FLAIR MR.
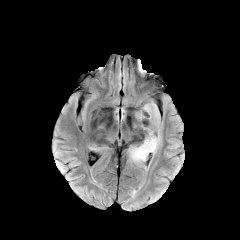
T1-weighted magnetic resonance.
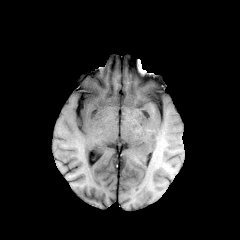
Post-contrast T1-weighted MR.
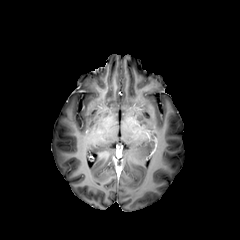
T2-weighted magnetic resonance.
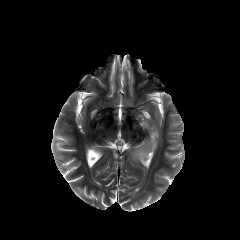
Head
edema: region(129, 130, 160, 162); region(143, 101, 160, 123)